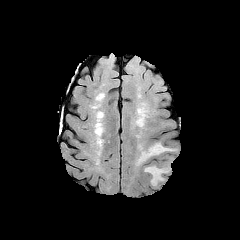
FLAIR MRI.
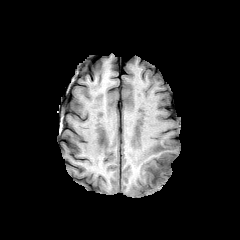
T1-weighted MRI.
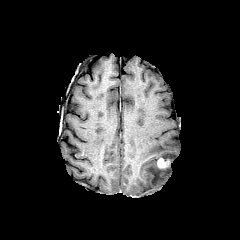
Post-contrast T1-weighted magnetic resonance of the same slice.
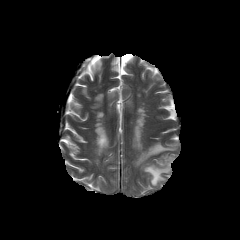
T2-weighted magnetic resonance.
Head; 240x240 px
Annotated regions:
* enhancing tumor: x1=156 y1=157 x2=170 y2=170
* edema: x1=137 y1=143 x2=175 y2=164, x1=144 y1=165 x2=169 y2=185